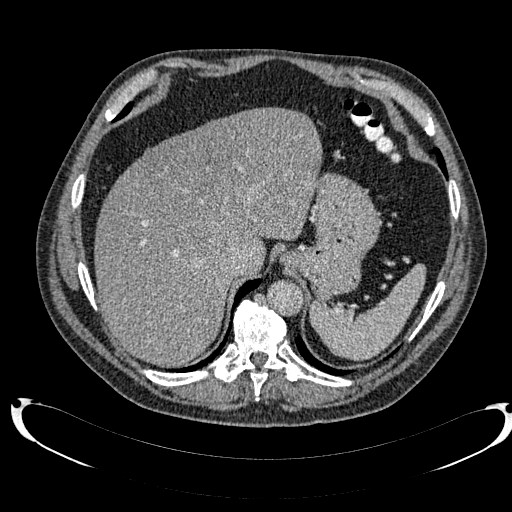 CT scan slice

The liver lesion lies within [137,114,267,219]. 2 liver regions are located at [148,134,182,151], [95,108,322,364].